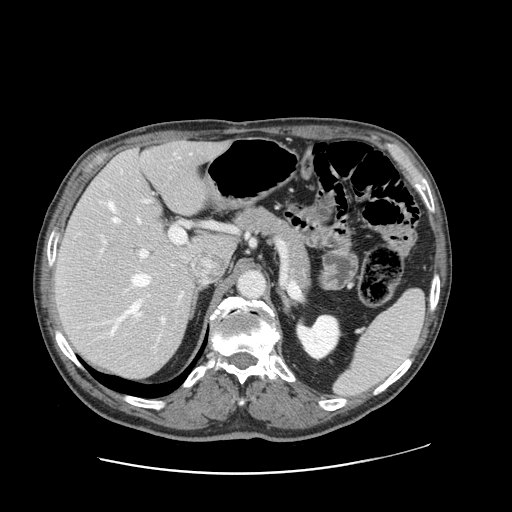

Abdomen, Image size 512x512, CT image

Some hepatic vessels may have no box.
hepatic vessel: region(161, 318, 164, 322); region(116, 302, 141, 323); region(104, 240, 105, 242); region(137, 218, 140, 222); region(132, 274, 149, 286); region(110, 325, 116, 335); region(112, 218, 117, 221); region(140, 250, 147, 257); region(143, 200, 148, 201); region(109, 202, 114, 209)